Image size 512x512. CT scan slice. Lower abdomen. Slice 80/756. 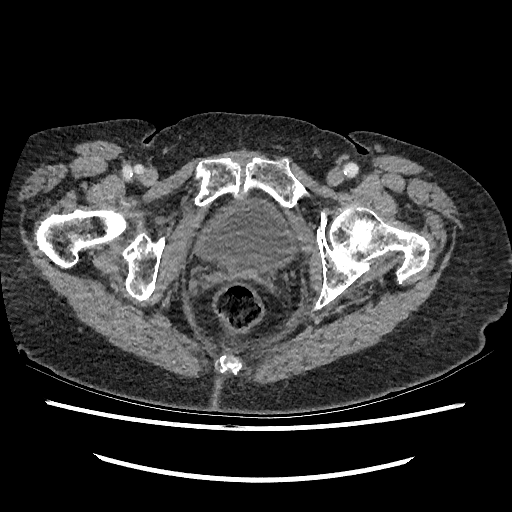
urinary bladder: (192, 194, 302, 283)